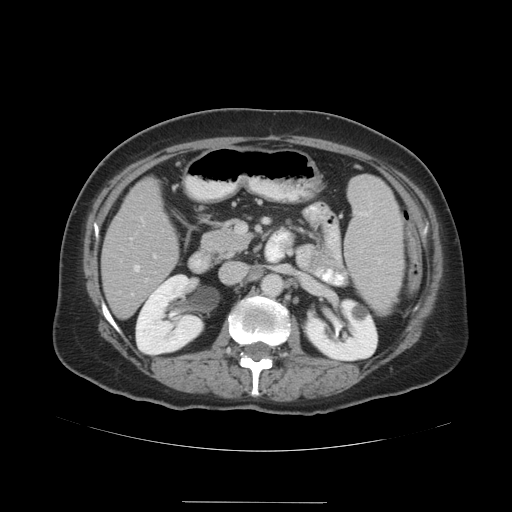

CT scan slice; Abdomen
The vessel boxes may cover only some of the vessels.
hepatic_vessel:
  - (141, 218, 144, 225)
  - (134, 265, 139, 271)
  - (153, 254, 156, 257)